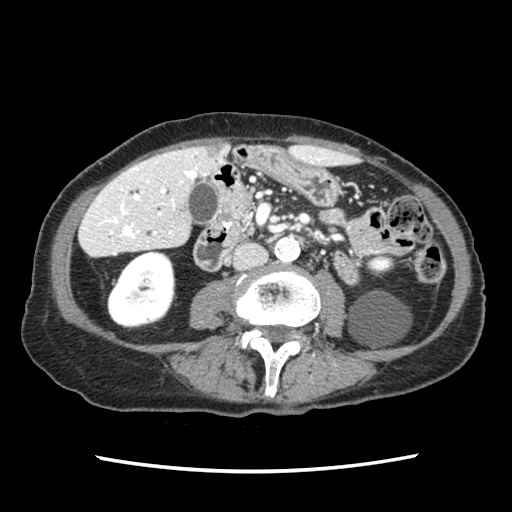

Abdomen. 512x512 px. CT image.
Pancreas = box(222, 187, 254, 237).